Slice 29 of 40; MRI; Hippocampus 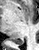
<segmentation>
  <posterior_hippocampus>[x1=12, y1=39, x2=23, y2=44]</posterior_hippocampus>
</segmentation>